Abdomen | Slice 143 of 299 | Computed tomography

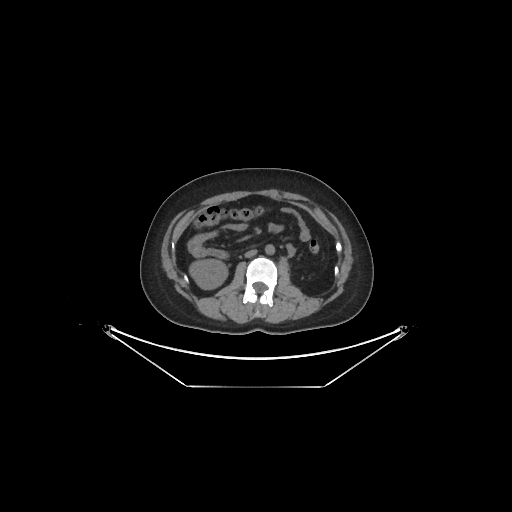

The kidney is located at x1=190, y1=259, x2=227, y2=289.